FLAIR MR.
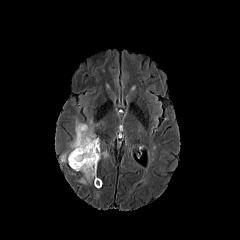
T1-weighted MR image.
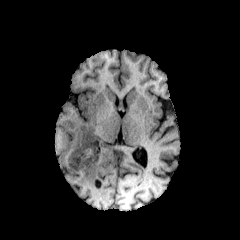
Post-contrast T1-weighted MRI.
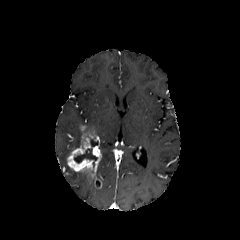
T2-weighted MR image.
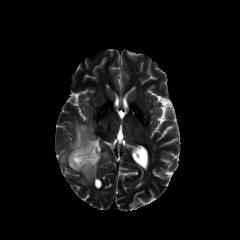
240x240
Edema: bounding box box(78, 172, 92, 184); box(85, 112, 95, 127); box(60, 119, 84, 163).
Non-enhancing tumor core: bounding box box(73, 148, 97, 162).
Enhancing tumor: bounding box box(66, 125, 102, 188).